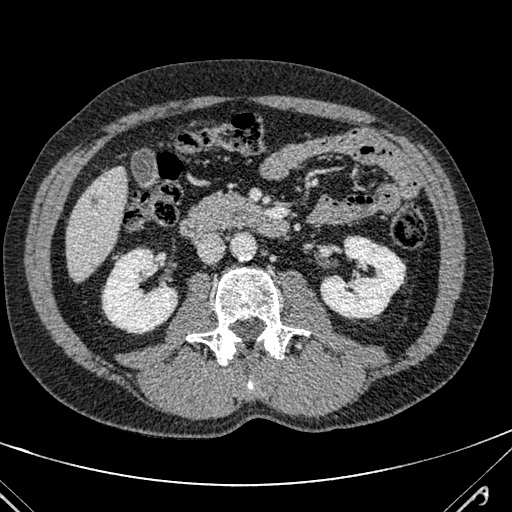
CT scan slice. Abdomen. - hepatic lesion: region(91, 195, 100, 203)
- liver: region(66, 166, 126, 280)